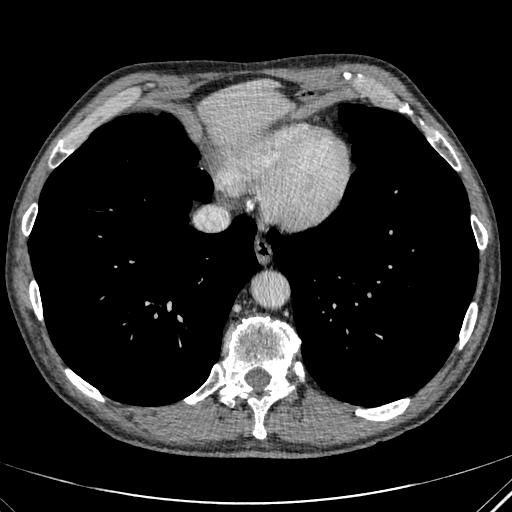
Image size 512x512 | CT slice
Liver — bbox(198, 79, 294, 147).